512x512 px; Field of view 350x350 mm; Lower abdomen; CT image; Slice 135/647

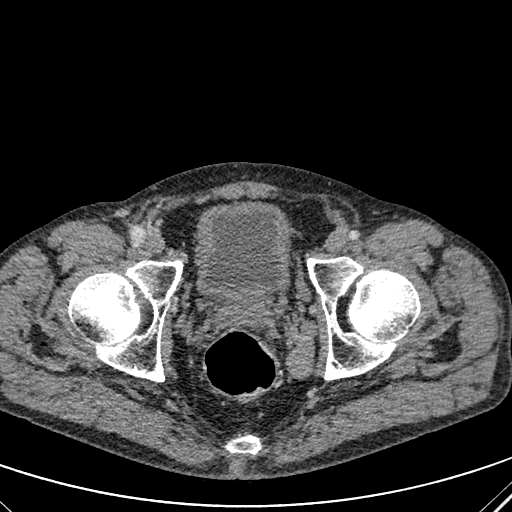 urinary bladder: 203,209,281,293